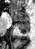

Magnetic resonance; Hippocampus
Segmented structures:
• posterior hippocampus: box=[17, 21, 29, 32]
• anterior hippocampus: box=[10, 10, 29, 20]